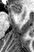 Magnetic resonance | Image size 34x52 | Medial temporal lobe
The anterior hippocampus appears at bbox(11, 5, 22, 13).